Slice index 646 | 512x512 | CT image 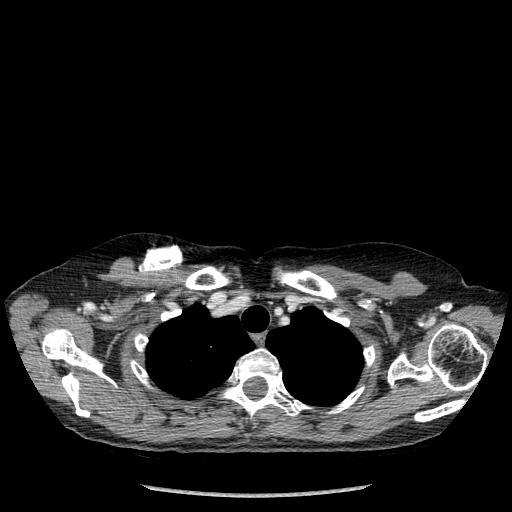

13 bone regions appear at 222,348,311,417; 363,345,375,366; 41,326,116,387; 414,399,465,421; 134,333,147,351; 324,309,349,326; 60,370,89,417; 328,386,364,413; 130,360,150,386; 161,307,181,320; 184,266,229,290; 387,323,487,391; 278,270,336,300. 2 lung regions are located at 146,303,268,398; 266,306,363,406.